FLAIR MRI.
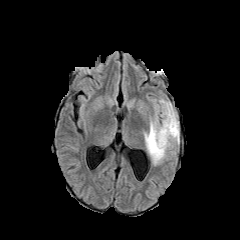
T1-weighted magnetic resonance.
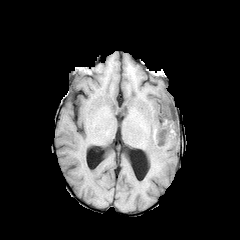
Post-contrast T1-weighted MR image.
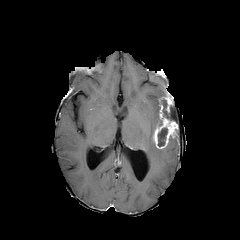
T2-weighted MRI.
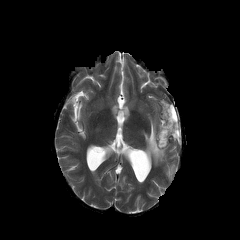
2 non-enhancing tumor core regions are bounded by box(160, 96, 177, 123); box(157, 128, 167, 148). 2 enhancing tumor regions are located at box(164, 97, 171, 111); box(152, 114, 177, 147). The edema is located at box(143, 100, 179, 165).